FLAIR magnetic resonance.
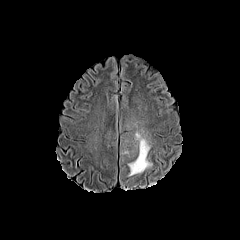
T1-weighted MR image.
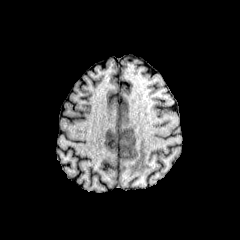
Post-contrast T1-weighted MR image.
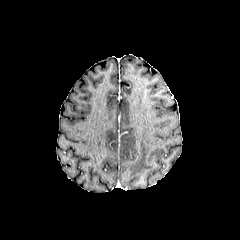
T2-weighted magnetic resonance.
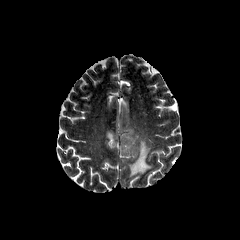
240x240. Brain.
Edema = box=[128, 132, 151, 176].